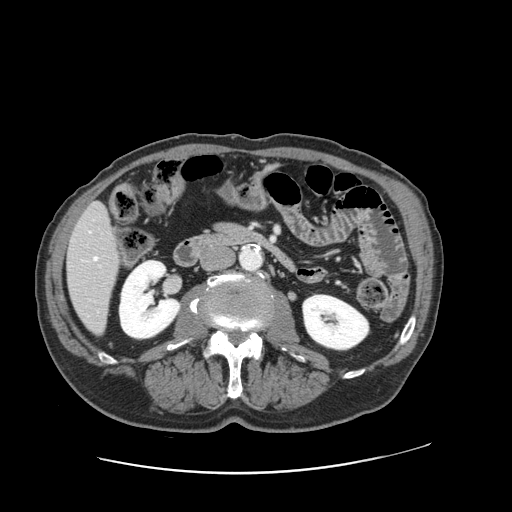
CT image, Abdomen
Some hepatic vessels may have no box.
The hepatic vessel lies within <box>94,257,97,260</box>.